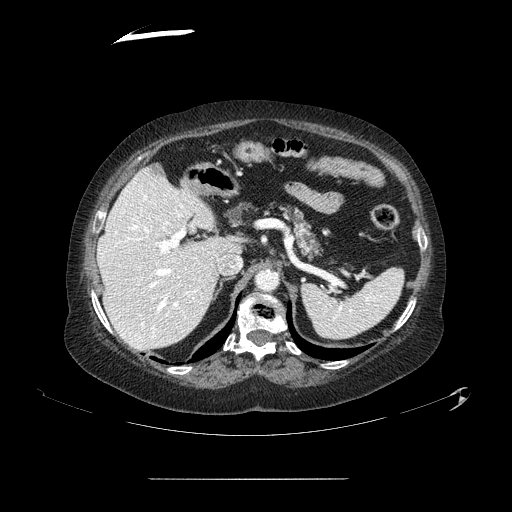
Abdomen, 512x512 px, Computed tomography
Findings:
* pancreas: [225, 202, 323, 263]